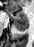 Magnetic resonance | Image size 34x47 | Medial temporal lobe
The posterior hippocampus lies within (14,22,27,31). The anterior hippocampus appears at (7,11,27,21).